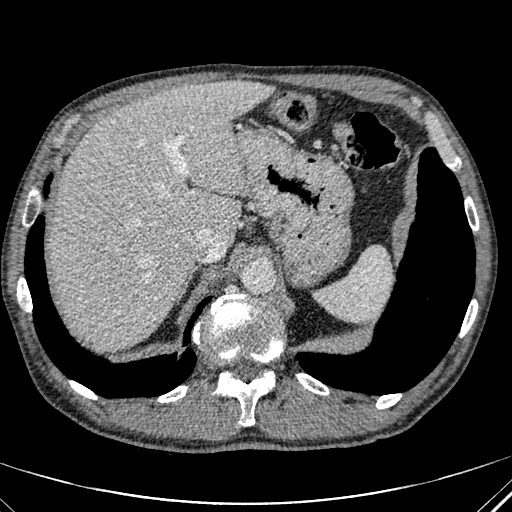
CT image | Abdomen
Liver — 52, 81, 273, 350.